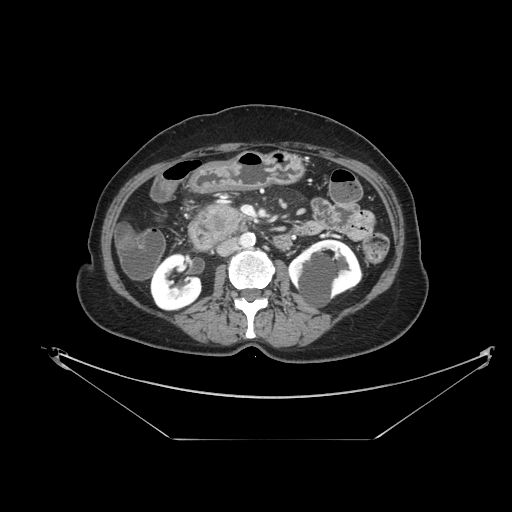 512x512. CT scan slice.
The pancreas appears at bbox(203, 204, 244, 243). The pancreatic tumor lies within bbox(213, 215, 227, 231).